Liver; 512x512 px; Slice index 111; CT scan slice
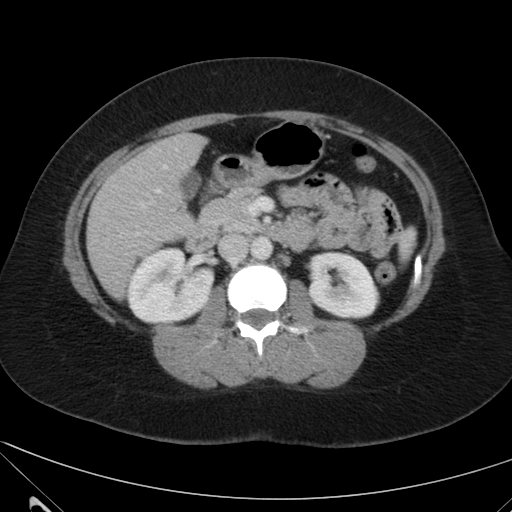

Kidney: bounding box l=129, t=249, r=212, b=321; l=311, t=253, r=376, b=316.
Liver: bounding box l=87, t=132, r=206, b=297.